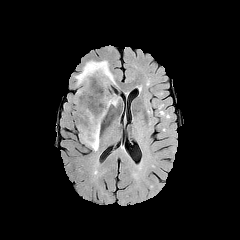
FLAIR magnetic resonance.
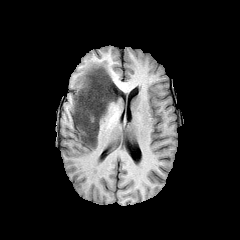
Same slice, T1-weighted MR.
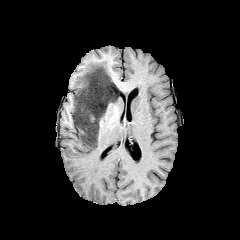
Same slice, post-contrast T1-weighted magnetic resonance.
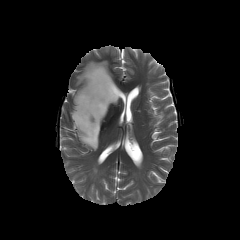
T2-weighted MR image.
Head.
Segmented structures:
- non-enhancing tumor core: 72:67:119:147
- edema: 76:61:107:89, 85:133:99:151